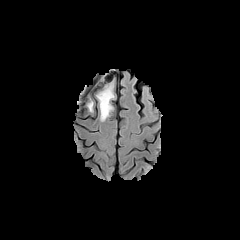
FLAIR magnetic resonance.
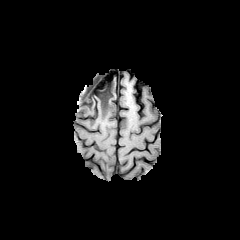
T1-weighted MRI.
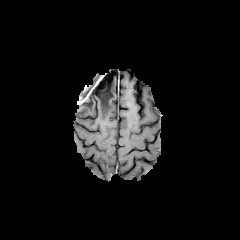
Post-contrast T1-weighted magnetic resonance.
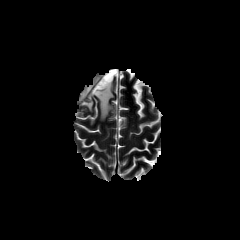
T2-weighted magnetic resonance.
Head
Edema: bounding box (87,77,115,121).
Non-enhancing tumor core: bounding box (84,94,92,106), (94,81,111,111).